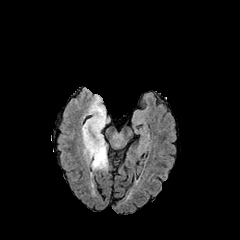
FLAIR MRI.
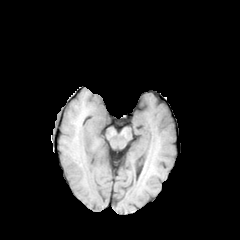
T1-weighted magnetic resonance.
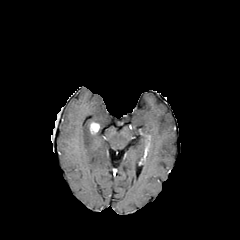
Post-contrast T1-weighted MR.
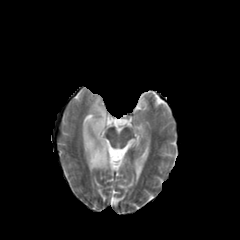
Same slice, T2-weighted MRI.
Edema = [x1=81, y1=96, x2=109, y2=171].
Enhancing tumor = [x1=90, y1=122, x2=99, y2=133].